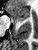 MR. Hippocampus.
{
  "anterior_hippocampus": [
    "bbox=[7, 6, 29, 20]"
  ]
}